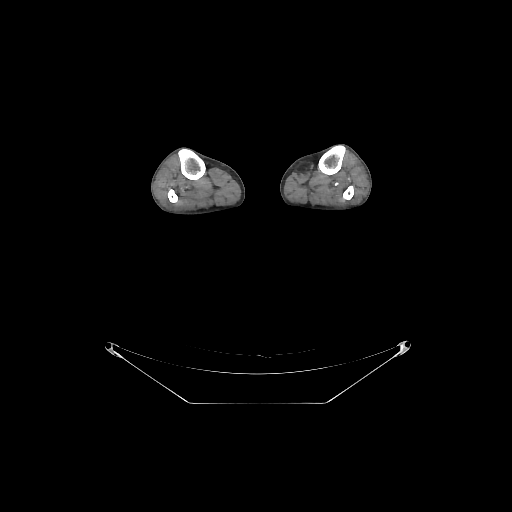
CT image

Segmented structures:
• bone: {"x1": 343, "y1": 186, "x2": 353, "y2": 199}, {"x1": 318, "y1": 145, "x2": 345, "y2": 174}, {"x1": 178, "y1": 149, "x2": 205, "y2": 179}, {"x1": 168, "y1": 189, "x2": 177, "y2": 202}